Liver, Image size 512x512, CT
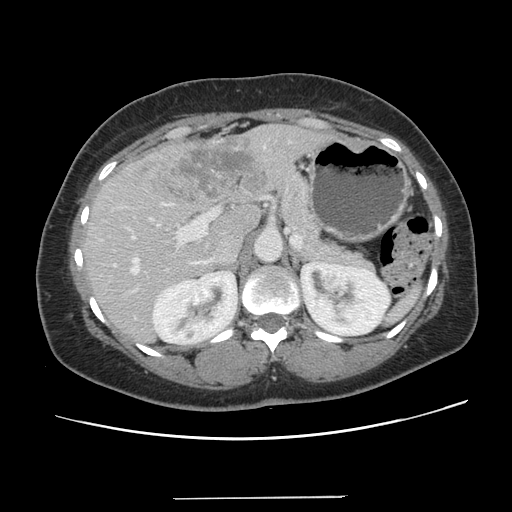
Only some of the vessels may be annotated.
• hepatic vessel: [114, 264, 116, 266], [162, 203, 165, 205], [177, 209, 217, 244], [131, 258, 138, 273], [170, 203, 172, 205], [133, 289, 136, 291], [132, 235, 135, 238], [157, 224, 159, 226], [150, 218, 152, 220]
• liver tumor: [139, 136, 265, 203]